CT slice

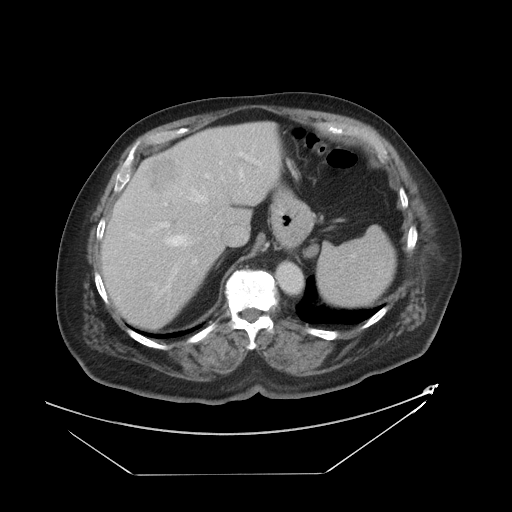 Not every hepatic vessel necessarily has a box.
Liver tumor = 144,154,186,197.
Hepatic vessel = 186,234,191,246; 190,191,205,201; 203,171,212,179.